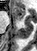
Magnetic resonance, Hippocampus, 37x51
The anterior hippocampus lies within bbox=[11, 6, 25, 22].